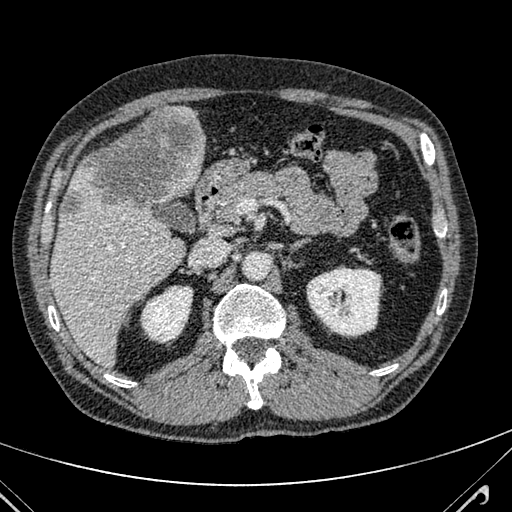
CT image
Liver: 155 157 203 204, 52 156 183 366, 169 107 198 126.
Focal liver lesion: 83 108 204 207, 60 189 81 213.